FLAIR MR.
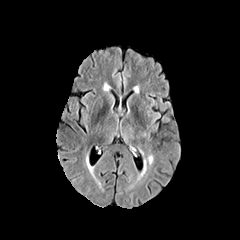
T1-weighted MRI.
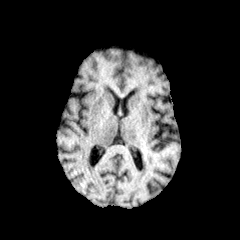
Post-contrast T1-weighted MR image.
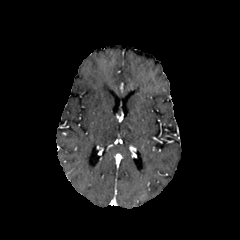
T2-weighted MRI.
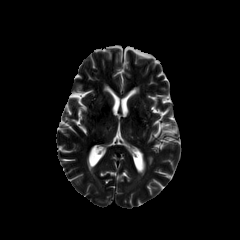
240x240 px | Head
edema:
  - {"x1": 146, "y1": 155, "x2": 153, "y2": 165}